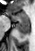

MRI; Hippocampus; 35x51 px

3 posterior hippocampus regions appear at (x1=16, y1=21, x2=29, y2=34), (x1=13, y1=21, x2=16, y2=21), (x1=20, y1=36, x2=24, y2=37). The anterior hippocampus appears at (x1=11, y1=12, x2=29, y2=20).